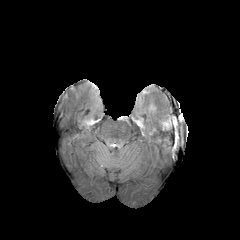
FLAIR MR.
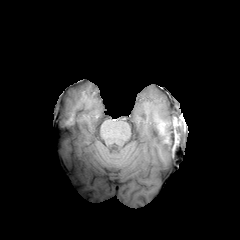
Same slice, T1-weighted magnetic resonance.
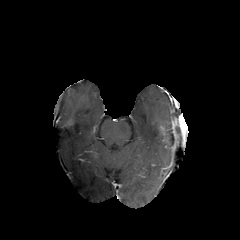
Post-contrast T1-weighted magnetic resonance.
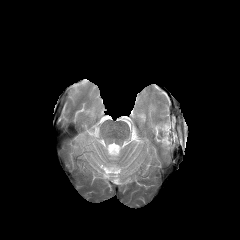
T2-weighted MR image.
Brain.
4 edema regions appear at [x1=132, y1=109, x2=145, y2=129], [x1=102, y1=142, x2=121, y2=155], [x1=157, y1=113, x2=171, y2=133], [x1=148, y1=103, x2=157, y2=124].